Brain, Slice index 83, Image size 240x240
FLAIR MR.
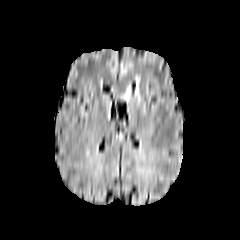
T1-weighted magnetic resonance.
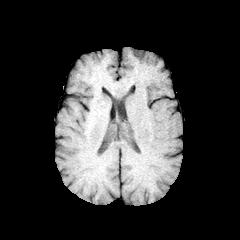
Post-contrast T1-weighted magnetic resonance.
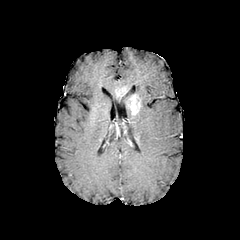
T2-weighted MR image.
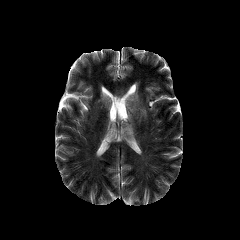
The enhancing tumor is located at <box>129,94,140,114</box>. The edema is located at <box>123,88,130,104</box>.